Slice 135 of 846; CT image
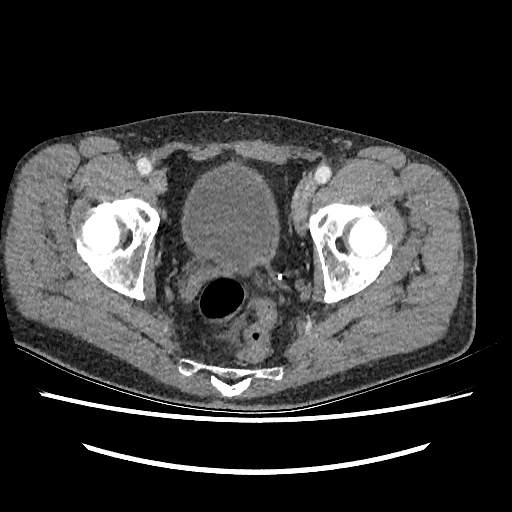

• urinary bladder: <bbox>184, 169, 275, 273</bbox>